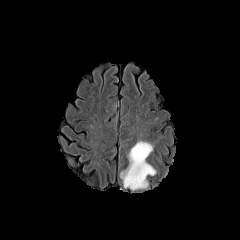
FLAIR MRI.
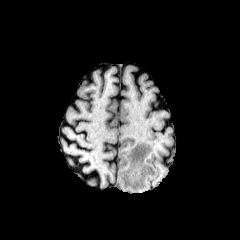
T1-weighted MR image.
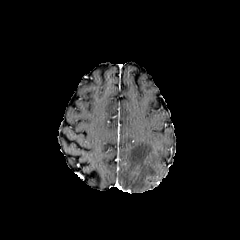
Post-contrast T1-weighted MRI of the same slice.
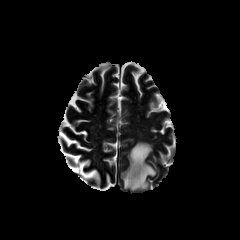
T2-weighted magnetic resonance.
The edema is located at box(121, 141, 156, 190).